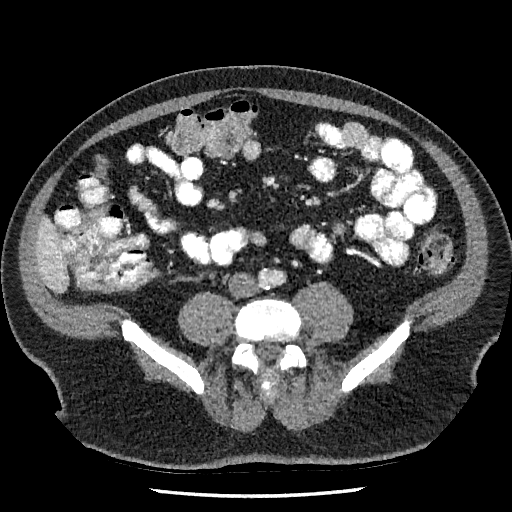 CT scan slice

<segmentation>
  <liver><bbox>37, 216, 67, 291</bbox></liver>
</segmentation>